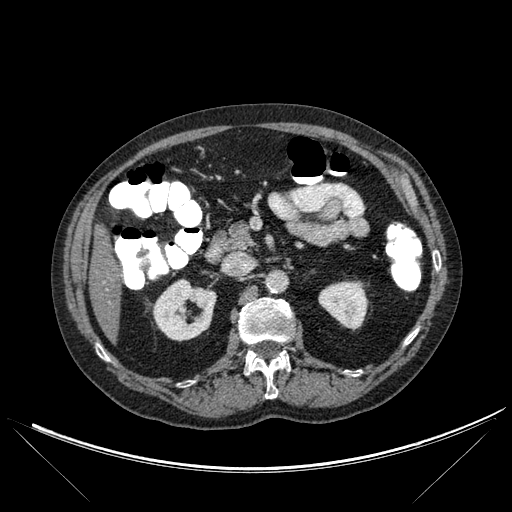 CT image; Liver; 512x512 px
• bone: <bbox>404, 329, 418, 344</bbox>, <bbox>344, 370, 361, 376</bbox>, <bbox>246, 350, 289, 398</bbox>, <bbox>433, 251, 440, 270</bbox>, <bbox>239, 298, 294, 346</bbox>
• kidney: <bbox>153, 279, 216, 340</bbox>, <bbox>319, 282, 367, 328</bbox>
• liver: <bbox>89, 233, 124, 340</bbox>